Brain
FLAIR MR image.
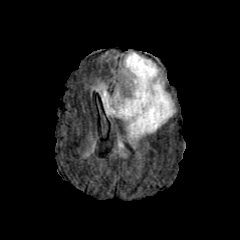
T1-weighted magnetic resonance.
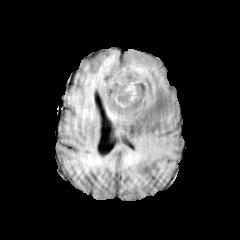
Post-contrast T1-weighted MR image.
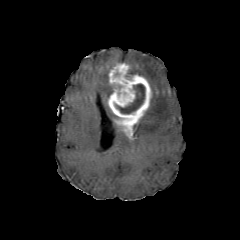
T2-weighted MR image.
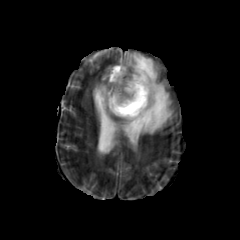
enhancing_tumor:
  - l=107, t=63, r=151, b=125
non-enhancing_tumor_core:
  - l=116, t=84, r=145, b=114
edema:
  - l=123, t=51, r=175, b=140
  - l=95, t=83, r=117, b=116